Hippocampus, Image width 36 mm, MRI slice 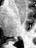
posterior_hippocampus:
  - [12, 39, 17, 40]